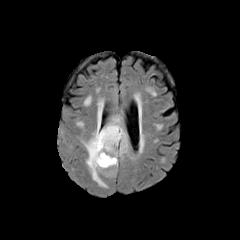
FLAIR MR image.
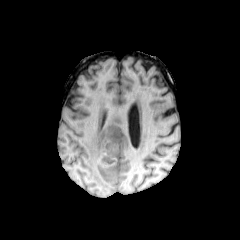
Same slice, T1-weighted MR.
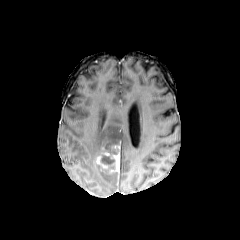
Post-contrast T1-weighted magnetic resonance of the same slice.
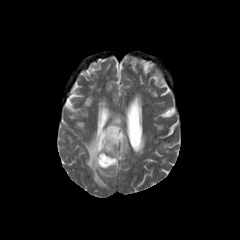
T2-weighted MRI of the same slice.
Head. 240x240 px.
The enhancing tumor appears at box=[93, 146, 120, 175]. The edema is located at box=[81, 104, 129, 187]. The non-enhancing tumor core appears at box=[98, 143, 120, 168].